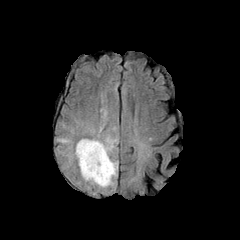
FLAIR MRI.
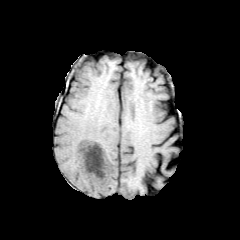
T1-weighted magnetic resonance.
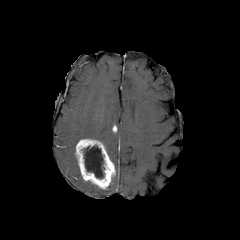
Post-contrast T1-weighted MRI of the same slice.
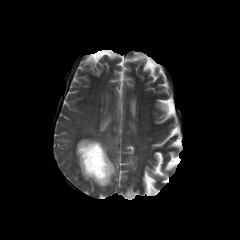
T2-weighted MR of the same slice.
<segmentation>
  <edema>74,104,120,192; 54,128,107,195</edema>
  <non-enhancing_tumor_core>82,146,105,179</non-enhancing_tumor_core>
  <enhancing_tumor>75,139,115,188</enhancing_tumor>
</segmentation>